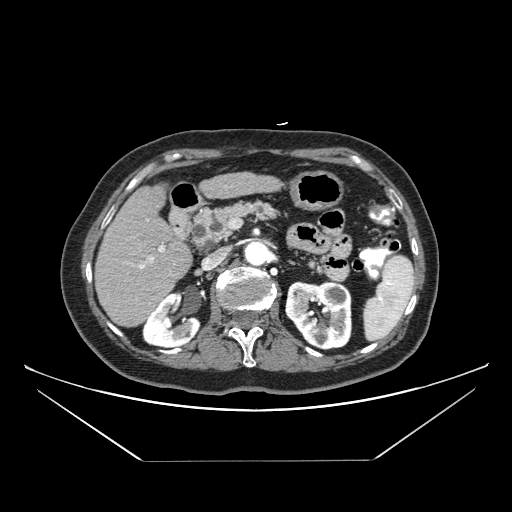

CT
pancreas: rect(187, 201, 279, 250) | pancreatic tumor: rect(198, 240, 215, 252)